Brain. Slice index 57.
FLAIR magnetic resonance.
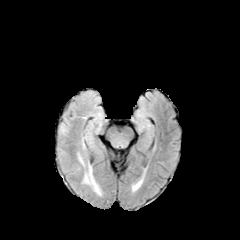
T1-weighted MR image.
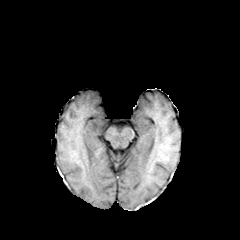
Post-contrast T1-weighted MRI.
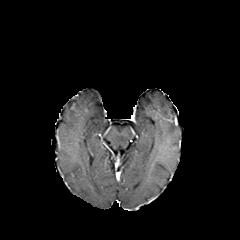
T2-weighted magnetic resonance.
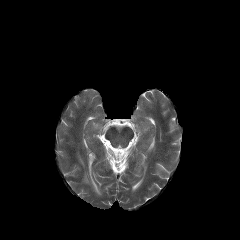
The edema is bounded by 84, 164, 100, 194.